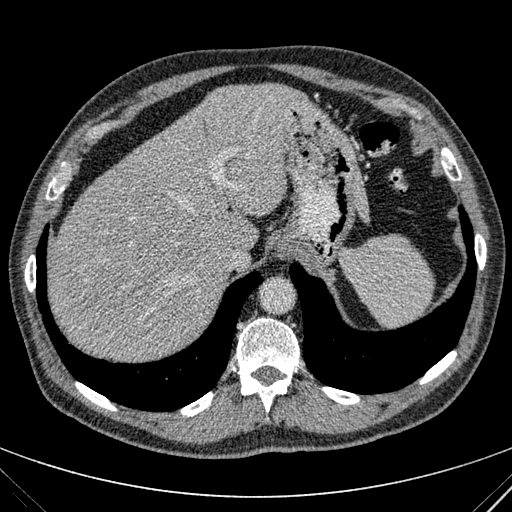
512x512; Computed tomography; Liver

Liver: bounding box 47 83 305 359, 351 173 368 221.